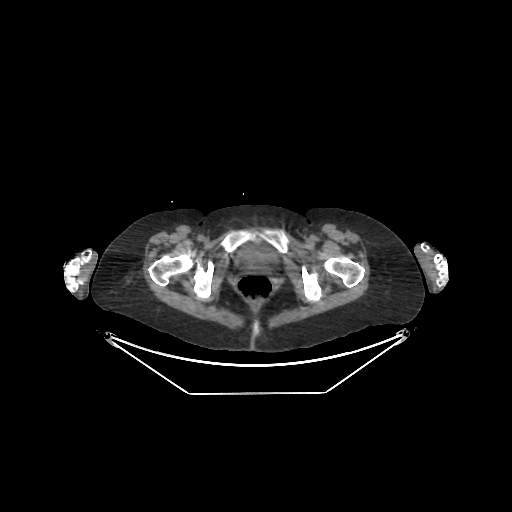

CT
{"urinary_bladder": ["(230, 239, 280, 268)"]}